CT scan slice | Slice 567 of 683
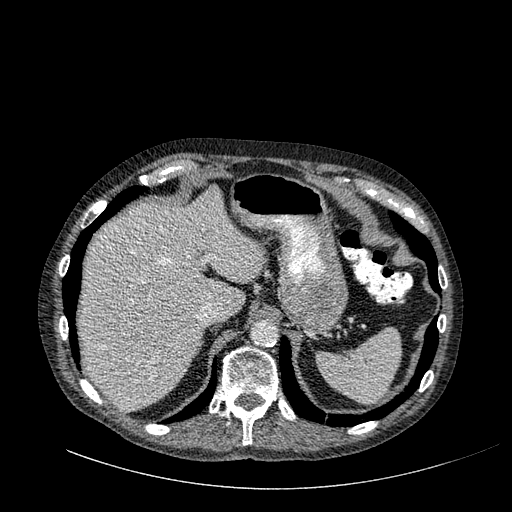 Liver: bounding box <bbox>79, 188, 262, 409</bbox>.